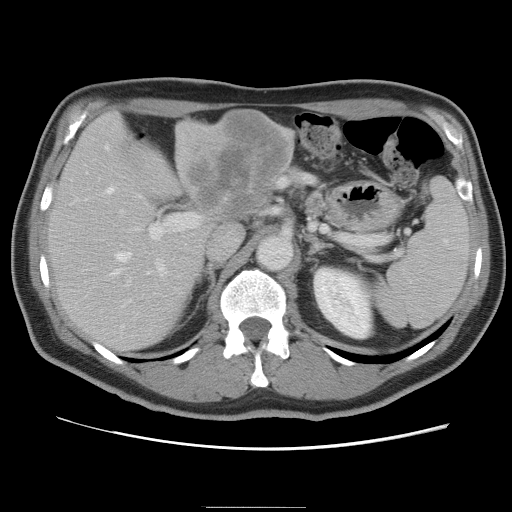
CT scan slice; Abdomen
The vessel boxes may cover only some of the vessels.
Annotated regions:
* hepatic vessel: box(147, 271, 149, 272); box(105, 144, 108, 148); box(127, 299, 131, 301); box(138, 195, 140, 196); box(112, 269, 119, 274); box(149, 212, 199, 238); box(278, 177, 286, 184); box(106, 187, 113, 192); box(74, 198, 76, 200); box(127, 279, 129, 284); box(155, 259, 164, 273); box(119, 209, 123, 212); box(121, 325, 122, 326); box(116, 251, 130, 260)
* liver tumor: box(188, 117, 289, 219)